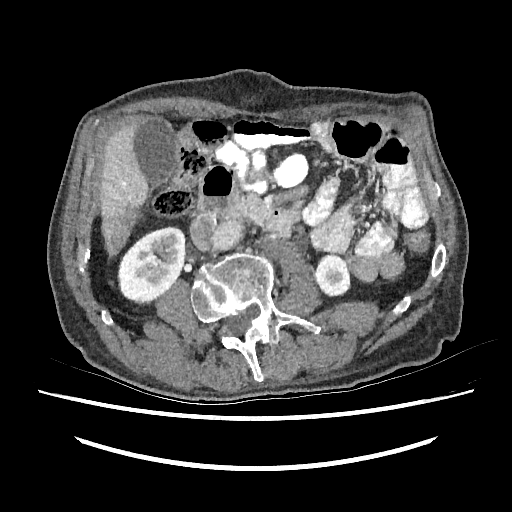
CT slice, 512x512, Liver
Hepatic lesion: bounding box bbox(113, 206, 134, 248).
Kidney: bounding box bbox(315, 256, 349, 295); bbox(119, 228, 184, 301).
Liver: bounding box bbox(99, 119, 148, 255).